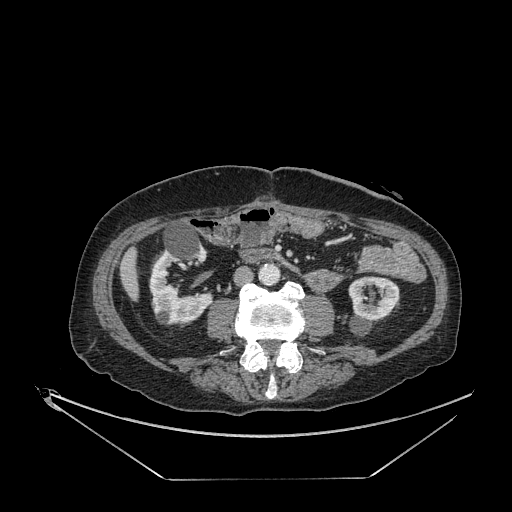
Image size 512x512. CT.
Liver: bounding box <bbox>120, 248, 137, 300</bbox>.
Kidney: bounding box <bbox>150, 250, 212, 323</bbox>, <bbox>349, 277, 398, 320</bbox>, <bbox>196, 246, 205, 261</bbox>.